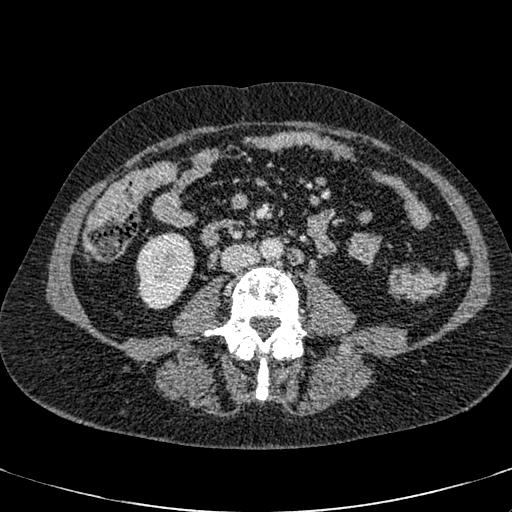

Computed tomography. Abdomen. 512x512. Annotated regions:
• kidney: x1=137, y1=233, x2=194, y2=308